CT slice | 512x512 px | Slice 33 of 89

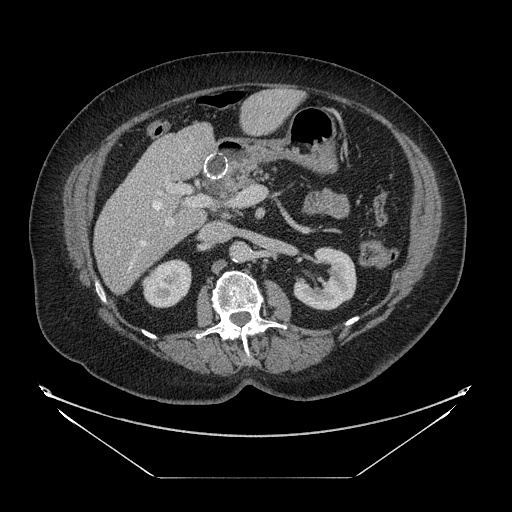

pancreas:
  - (206,165,264,198)